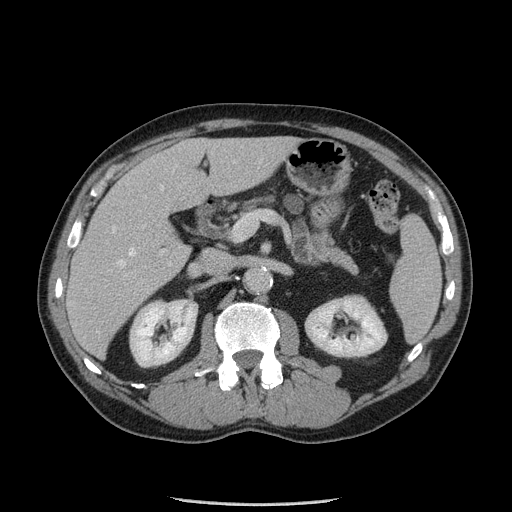

512x512; Computed tomography
Pancreatic tumor at 284 194 304 214.
Pancreas at 289 207 358 274, 241 194 285 211.